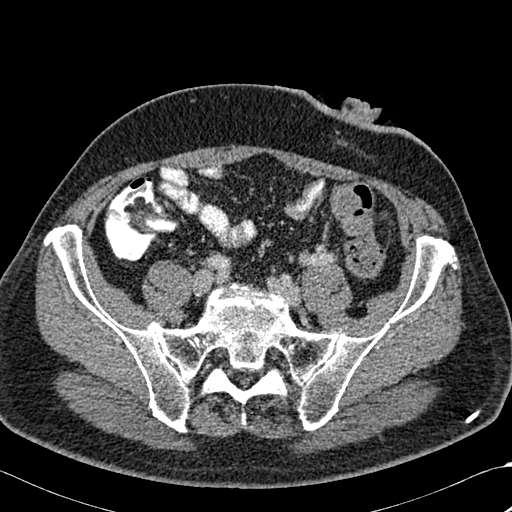
CT image. 512x512. The bone lies within 45:225:455:431.